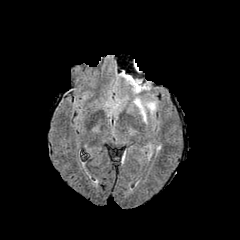
FLAIR MR image.
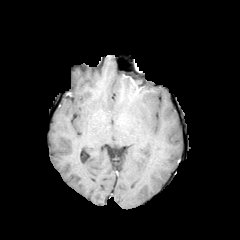
Same slice, T1-weighted MR.
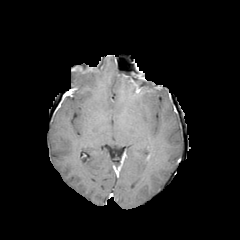
Post-contrast T1-weighted magnetic resonance.
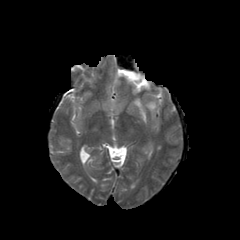
Same slice, T2-weighted magnetic resonance.
240x240 px. Head.
Segmented structures:
- edema: box=[133, 82, 157, 123]; box=[120, 73, 137, 93]